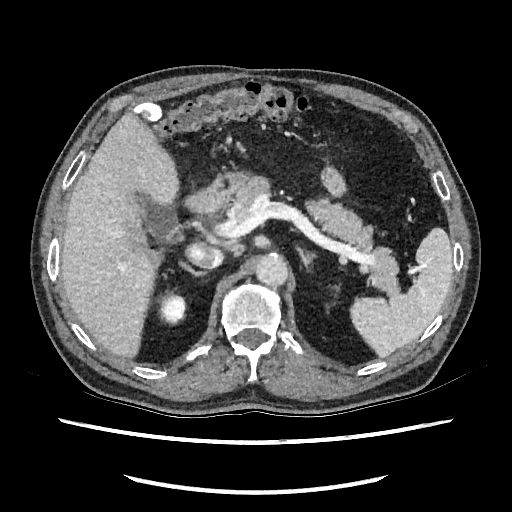

CT, 512x512
Hepatic lesion: <box>129,225,156,265</box>.
Kidney: <box>159,292,185,323</box>.
Liver: <box>64,115,177,355</box>.